MR image, Medial temporal lobe, Slice index 24, Field of view 36 mm wide, 1.00 mm slice spacing

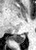
Annotated regions:
- posterior hippocampus: rect(10, 34, 25, 43)